FLAIR MR.
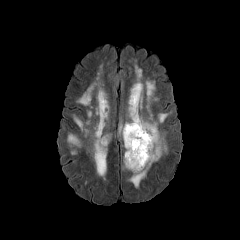
T1-weighted MRI.
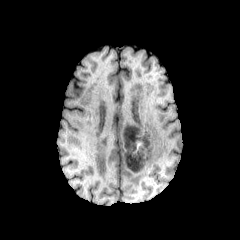
Post-contrast T1-weighted magnetic resonance.
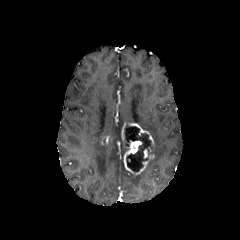
T2-weighted MRI.
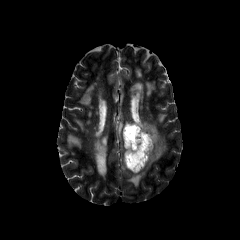
240x240 px | Head
6 edema regions are bounded by [x1=145, y1=80, x2=158, y2=103], [x1=67, y1=135, x2=82, y2=147], [x1=127, y1=65, x2=167, y2=188], [x1=76, y1=83, x2=108, y2=177], [x1=73, y1=116, x2=88, y2=134], [x1=158, y1=114, x2=168, y2=123]. 5 enhancing tumor regions appear at [x1=123, y1=140, x2=149, y2=174], [x1=128, y1=123, x2=154, y2=146], [x1=143, y1=149, x2=154, y2=159], [x1=102, y1=135, x2=110, y2=145], [x1=121, y1=123, x2=126, y2=142]. The non-enhancing tumor core appears at [x1=123, y1=123, x2=153, y2=172].